FLAIR MRI.
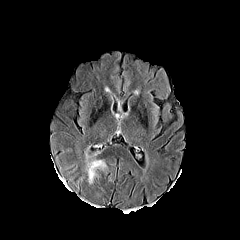
T1-weighted MR image.
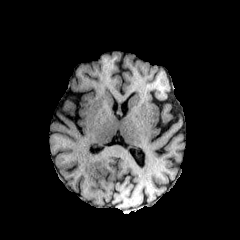
Post-contrast T1-weighted MR.
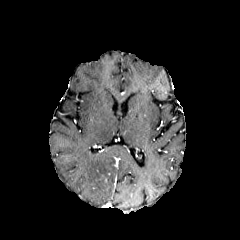
T2-weighted MR.
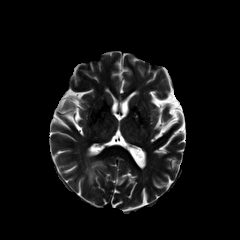
• edema: box=[86, 161, 104, 182]